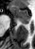 MR

The posterior hippocampus is bounded by box=[20, 21, 29, 23]. The anterior hippocampus is at box=[13, 6, 30, 20].